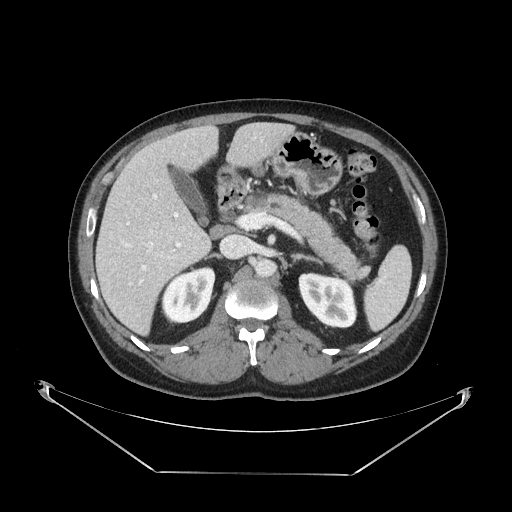 CT image | 512x512
Pancreas — [254,193,369,281].
Pancreatic tumor — [255,197,269,208].